Computed tomography 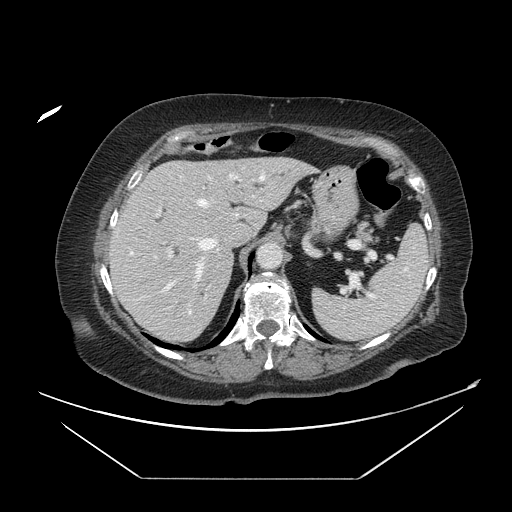

The pancreas appears at (left=356, top=221, right=373, bottom=243).